Computed tomography, Liver 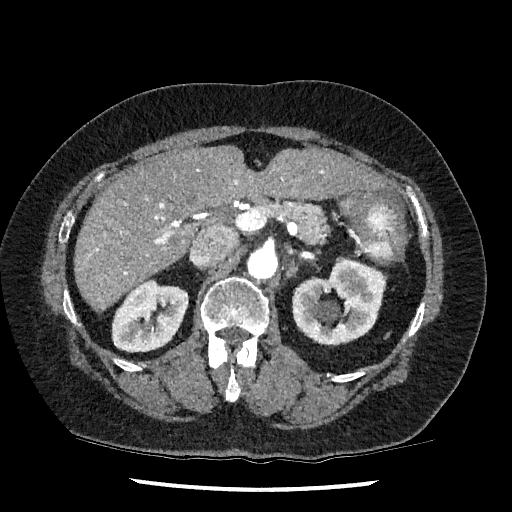
Segmented structures:
* liver: x1=74 y1=146 x2=385 y2=311
* kidney: x1=112 y1=280 x2=187 y2=351, x1=293 y1=258 x2=385 y2=344